Field of view 367 mm wide, 0.70 mm slice spacing, CT scan slice
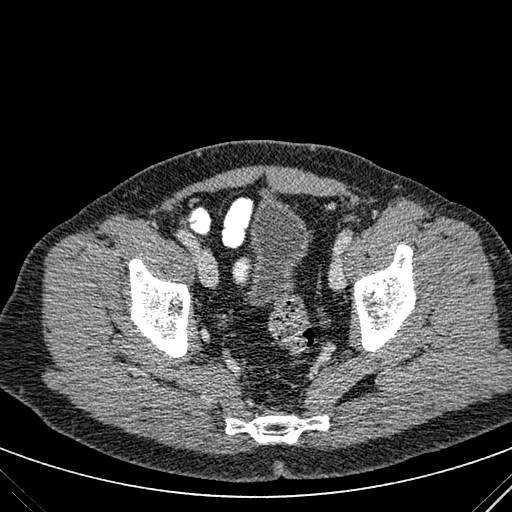

Urinary bladder: bounding box [x1=240, y1=197, x2=312, y2=307].